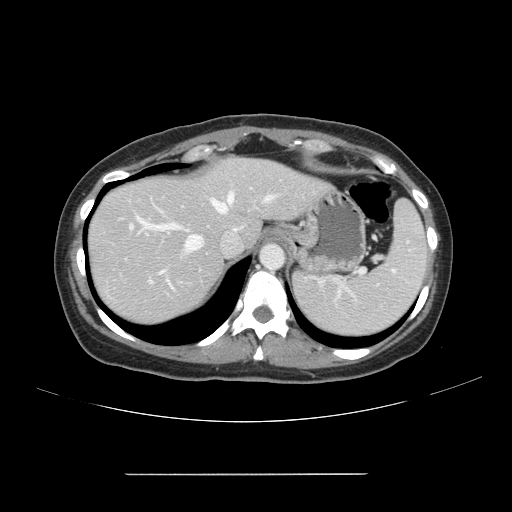 512x512 px; CT scan slice

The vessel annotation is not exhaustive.
{
  "hepatic_vessel": [
    "<box>264,195,273,201</box>",
    "<box>212,193,233,212</box>",
    "<box>185,229,187,230</box>",
    "<box>160,271,164,272</box>",
    "<box>185,235,202,251</box>",
    "<box>137,217,179,229</box>",
    "<box>130,225,132,228</box>",
    "<box>169,282,170,285</box>"
  ]
}